MR | Medial temporal lobe
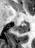

Posterior hippocampus: 15 22 29 33.